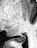 Medial temporal lobe, Magnetic resonance
Annotated regions:
* posterior hippocampus: x1=12, y1=35, x2=26, y2=42